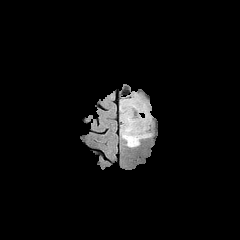
FLAIR MR image.
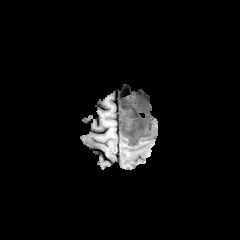
T1-weighted MRI.
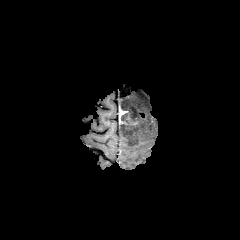
Same slice, post-contrast T1-weighted MR image.
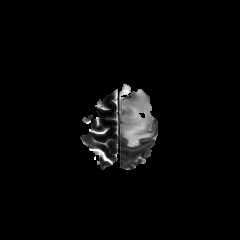
T2-weighted magnetic resonance of the same slice.
2 enhancing tumor regions appear at <box>120,108,143,129</box>, <box>132,130,147,139</box>. 2 non-enhancing tumor core regions appear at <box>121,120,151,147</box>, <box>121,104,141,119</box>. The edema appears at <box>119,92,151,121</box>.